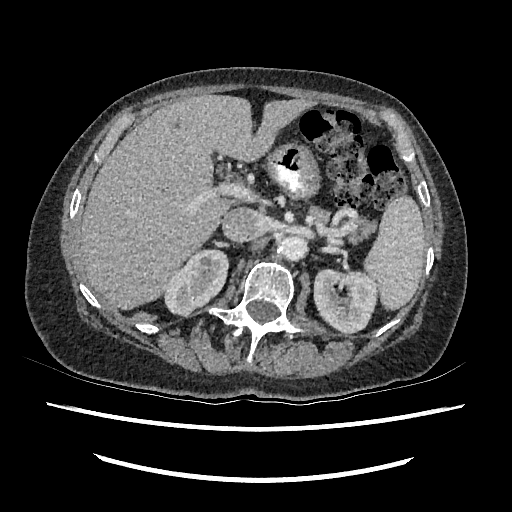
Liver. CT slice.

2 kidney regions appear at left=164, top=250, right=228, bottom=315; left=314, top=270, right=376, bottom=332. The liver is at left=83, top=95, right=315, bottom=308.